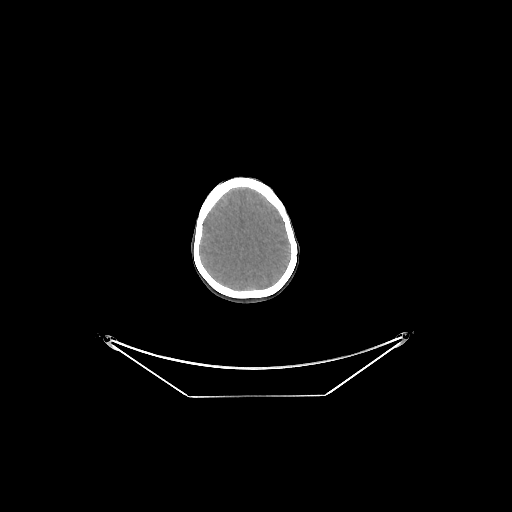 Brain, CT scan slice
Brain — l=199, t=188, r=290, b=290.